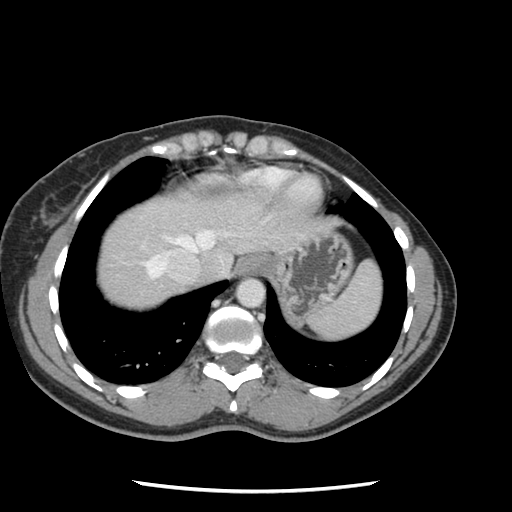

Image size 512x512; CT slice; Abdomen
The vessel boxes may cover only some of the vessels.
<segmentation>
  <hepatic_vessel>(x1=143, y1=253, x2=167, y2=276), (x1=172, y1=231, x2=213, y2=250)</hepatic_vessel>
</segmentation>